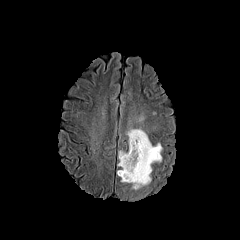
FLAIR MR image.
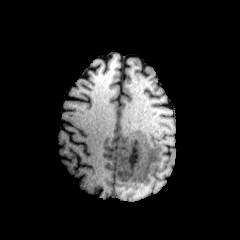
T1-weighted MR image of the same slice.
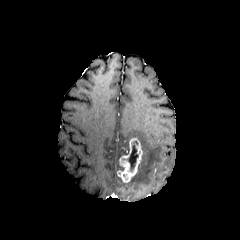
Post-contrast T1-weighted magnetic resonance of the same slice.
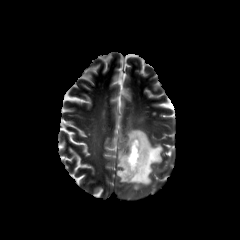
T2-weighted magnetic resonance.
edema:
  - box(125, 129, 162, 199)
non-enhancing_tumor_core:
  - box(123, 141, 138, 171)
enhancing_tumor:
  - box(116, 138, 142, 182)